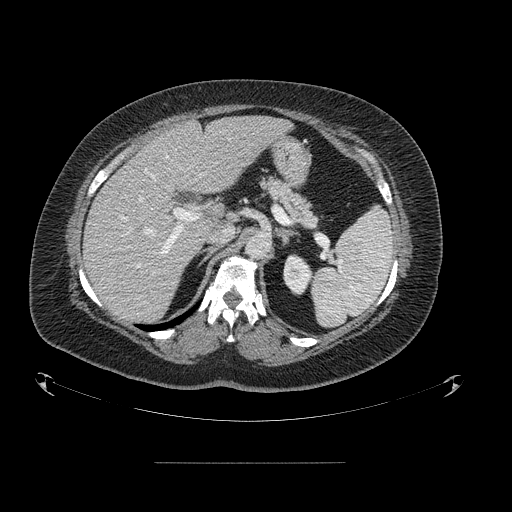
Image size 512x512, Abdomen, CT slice
Pancreas at [261,177,317,228].